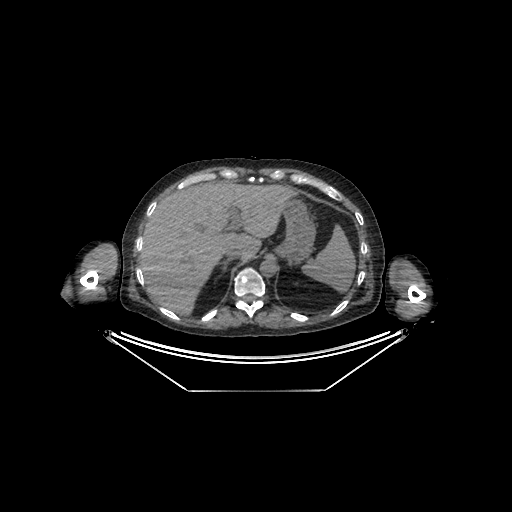 Liver. 512x512 px. CT scan slice.
The liver is bounded by bbox(137, 178, 293, 314).